FLAIR MRI.
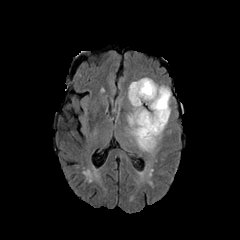
T1-weighted MR image.
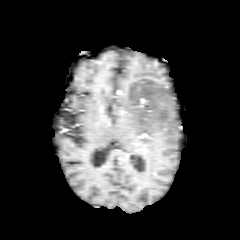
Post-contrast T1-weighted magnetic resonance.
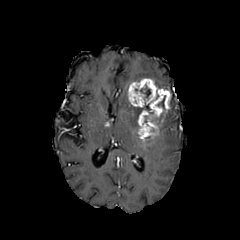
T2-weighted MR.
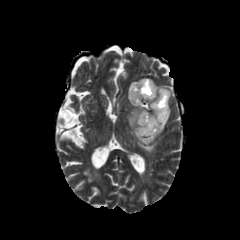
Brain.
Segmented structures:
* edema: 127,77,170,152; 152,80,170,92
* non-enhancing tumor core: 135,85,165,122
* enhancing tumor: 138,111,156,141; 129,79,170,117